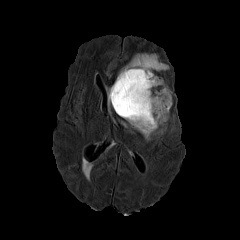
FLAIR MR.
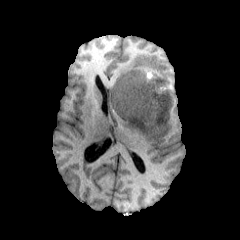
T1-weighted magnetic resonance.
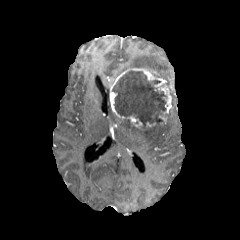
Post-contrast T1-weighted MRI of the same slice.
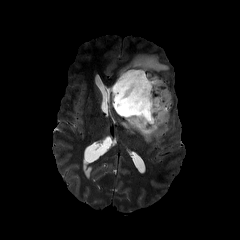
T2-weighted MR image of the same slice.
Head
edema: box(107, 86, 111, 112); box(132, 121, 167, 143); box(118, 53, 169, 75) | enhancing tumor: box(109, 69, 171, 119); box(127, 116, 143, 125) | non-enhancing tumor core: box(111, 70, 166, 128)